Computed tomography
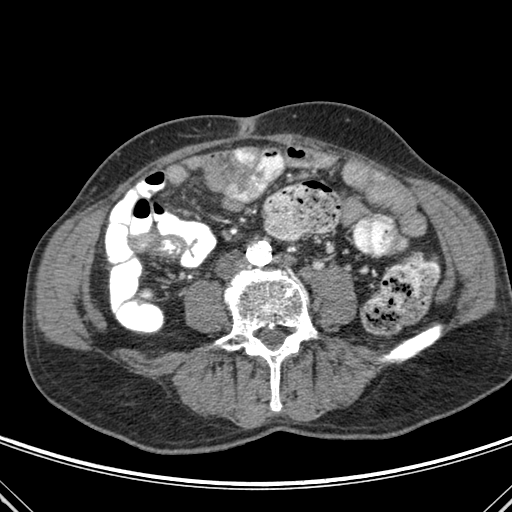
2 bone regions are located at left=214, top=270, right=317, bottom=411; left=380, top=325, right=441, bottom=361.